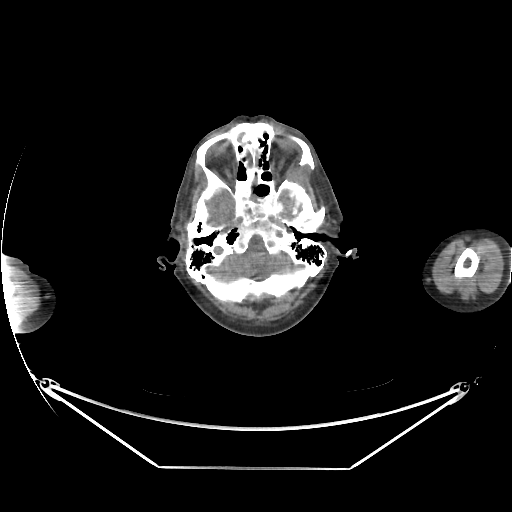 Brain. CT. brain:
  - 205:233:305:283
  - 269:189:302:227
  - 204:188:239:227
  - 244:149:261:170
  - 250:220:267:230
  - 250:194:262:203